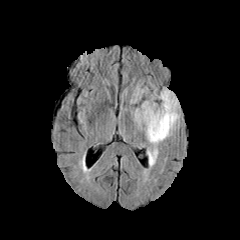
FLAIR MR.
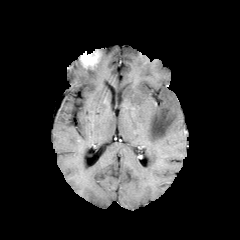
T1-weighted magnetic resonance of the same slice.
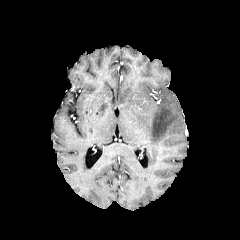
Post-contrast T1-weighted MR.
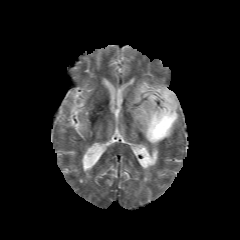
Same slice, T2-weighted MRI.
Head, 240x240 px
Edema = [131, 83, 149, 103], [134, 86, 180, 143].